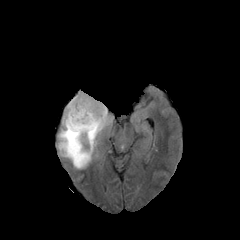
FLAIR MRI.
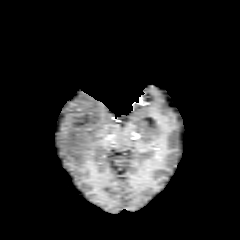
T1-weighted MR image of the same slice.
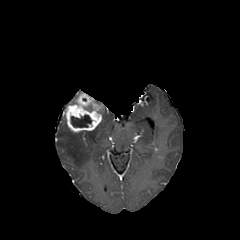
Post-contrast T1-weighted MRI.
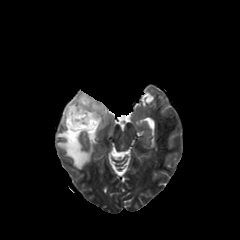
T2-weighted MRI.
Brain
non-enhancing_tumor_core:
  - (70,115,91,127)
enhancing_tumor:
  - (63,91,105,132)
edema:
  - (58,108,112,168)